35x44; Magnetic resonance 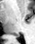 {
  "posterior_hippocampus": [
    "box(16, 35, 19, 36)"
  ]
}